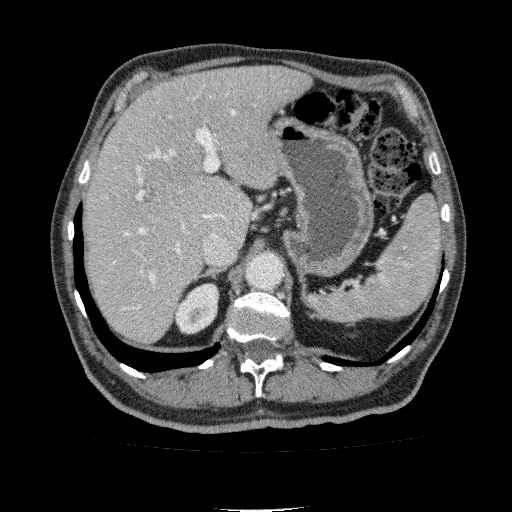 CT image; Abdomen
Liver at 86, 67, 311, 342.
Kidney at 176, 284, 217, 332.